CT image 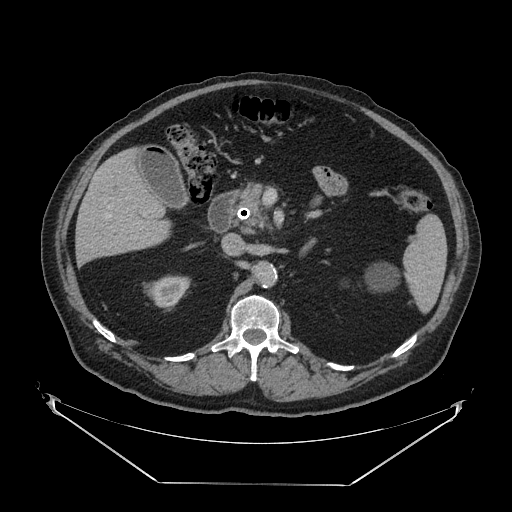 <segmentation>
  <pancreas><bbox>241, 185, 265, 225</bbox></pancreas>
</segmentation>